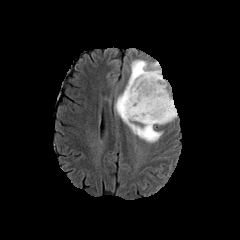
FLAIR magnetic resonance.
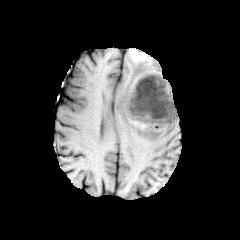
Same slice, T1-weighted MR.
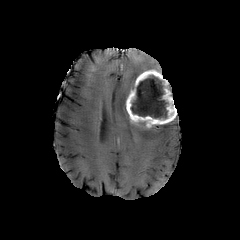
Post-contrast T1-weighted MR of the same slice.
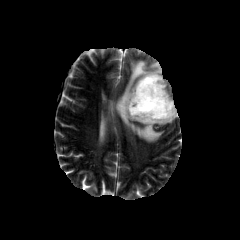
T2-weighted magnetic resonance.
The enhancing tumor is bounded by (left=126, top=70, right=176, bottom=127). The non-enhancing tumor core appears at (left=130, top=78, right=168, bottom=119). The edema is at (left=113, top=59, right=164, bottom=143).